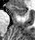
MRI slice. Medial temporal lobe.
<segmentation>
  <anterior_hippocampus>12 5 27 17</anterior_hippocampus>
</segmentation>